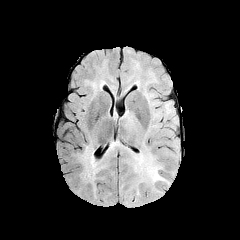
FLAIR magnetic resonance.
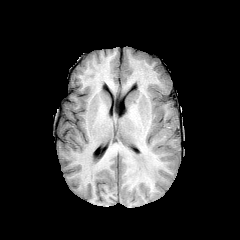
T1-weighted MRI.
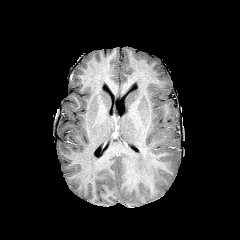
Post-contrast T1-weighted MR.
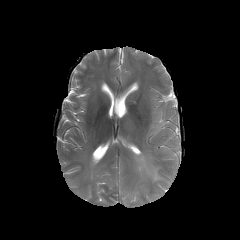
T2-weighted magnetic resonance.
Head
Edema = box=[132, 150, 170, 187]; box=[78, 144, 103, 183].